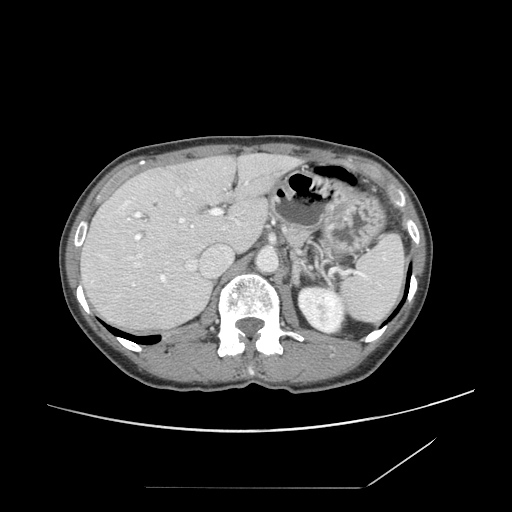 CT scan slice
The pancreas is located at rect(285, 224, 312, 245).